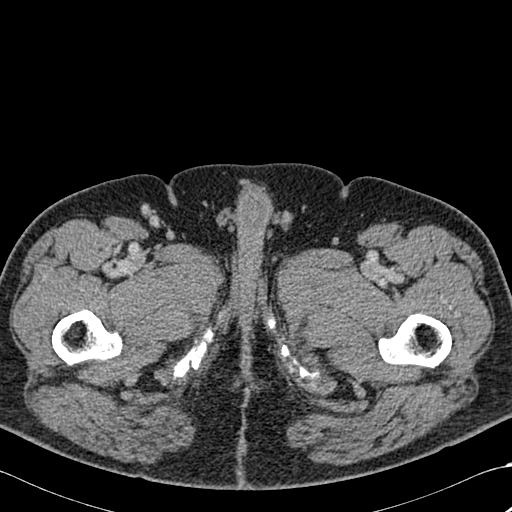 512x512; CT image
Bone at [x1=282, y1=345, x2=288, y2=355], [x1=299, y1=367, x2=316, y2=377], [x1=174, y1=330, x2=211, y2=376], [x1=379, y1=314, x2=451, y2=367], [x1=52, y1=310, x2=121, y2=364].